Cardiac, MRI

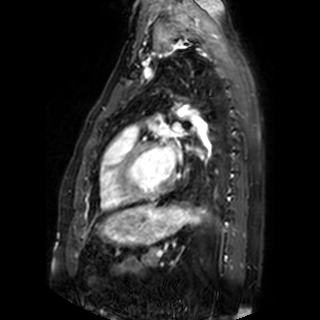 <segmentation>
  <left_atrium>(left=174, top=123, right=182, bottom=132), (left=163, top=142, right=175, bottom=169)</left_atrium>
</segmentation>